Field of view 240x240 mm | Slice 88 of 155
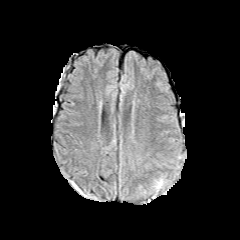
FLAIR magnetic resonance.
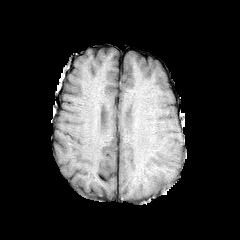
T1-weighted MR image of the same slice.
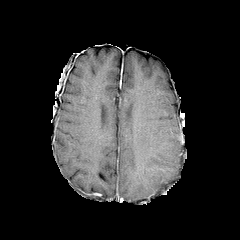
Same slice, post-contrast T1-weighted MR image.
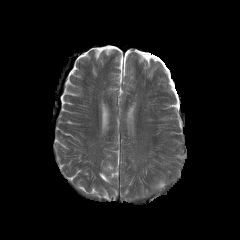
Same slice, T2-weighted magnetic resonance.
Edema at bbox(153, 176, 166, 189).